Hippocampus; MRI slice
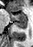 posterior hippocampus: 14, 23, 26, 29 | anterior hippocampus: 9, 13, 26, 22